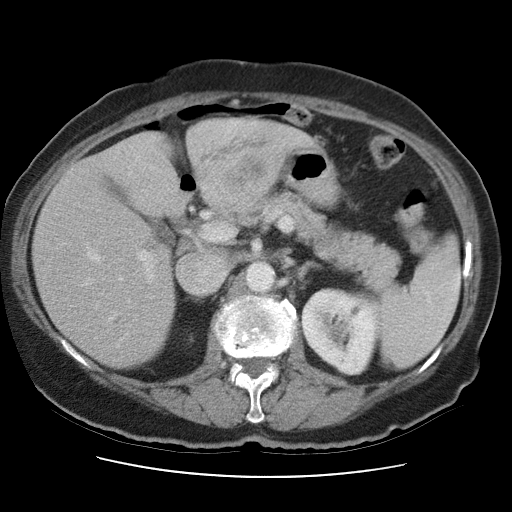
Computed tomography. Liver.

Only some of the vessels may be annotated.
hepatic vessel: {"x1": 202, "y1": 223, "x2": 227, "y2": 240}, {"x1": 138, "y1": 252, "x2": 153, "y2": 282}, {"x1": 89, "y1": 256, "x2": 97, "y2": 261} | liver tumor: {"x1": 205, "y1": 137, "x2": 265, "y2": 187}